Image size 512x512, CT scan slice, Thorax

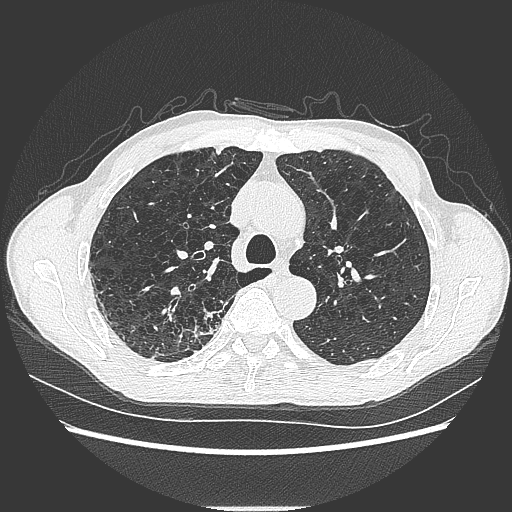
<segmentation>
  <lung_tumor><box>179,297,229,353</box></lung_tumor>
</segmentation>